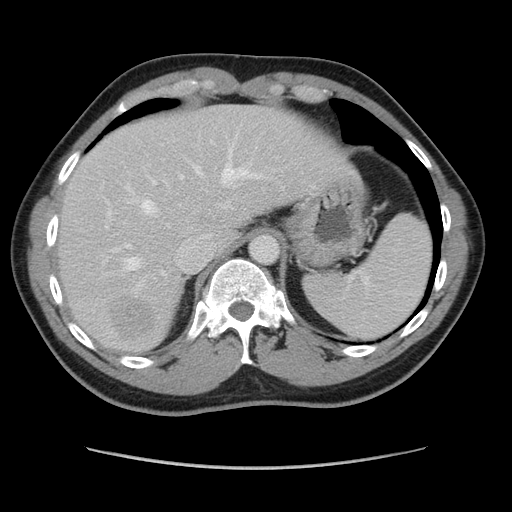

Abdomen, Image size 512x512, CT slice

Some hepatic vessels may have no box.
[15/19] hepatic vessel: x1=125 y1=244 x2=130 y2=247, x1=135 y1=283 x2=141 y2=290, x1=161 y1=271 x2=166 y2=275, x1=105 y1=199 x2=109 y2=203, x1=127 y1=199 x2=136 y2=202, x1=126 y1=183 x2=132 y2=193, x1=179 y1=175 x2=183 y2=178, x1=188 y1=160 x2=206 y2=178, x1=147 y1=175 x2=156 y2=184, x1=125 y1=258 x2=139 y2=270, x1=220 y1=141 x2=266 y2=186, x1=141 y1=199 x2=156 y2=216, x1=217 y1=201 x2=229 y2=207, x1=107 y1=210 x2=111 y2=220, x1=111 y1=248 x2=119 y2=252 | liver tumor: x1=110 y1=296 x2=155 y2=342